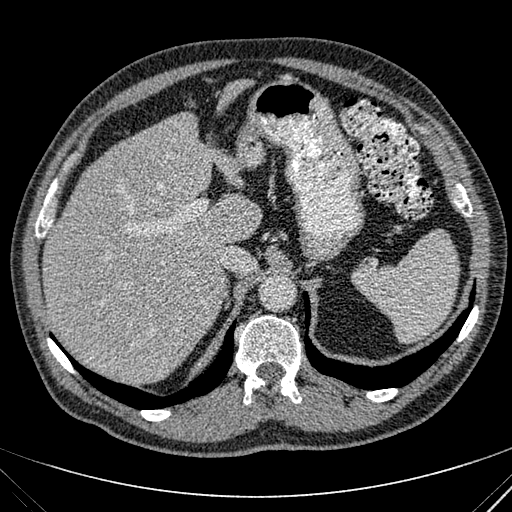
Computed tomography | 512x512 | Liver

<segmentation>
  <liver>44, 113, 260, 381; 217, 80, 253, 108</liver>
</segmentation>